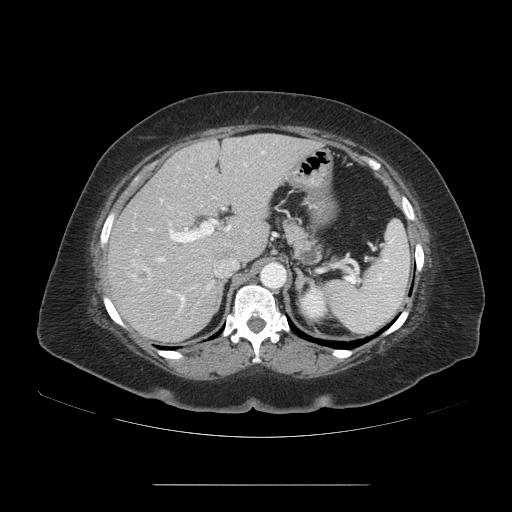
Liver, CT slice
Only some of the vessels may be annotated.
Hepatic vessel = <bbox>214, 258, 237, 276</bbox>, <bbox>160, 199, 162, 202</bbox>, <bbox>224, 225, 230, 230</bbox>, <bbox>169, 222, 171, 226</bbox>, <bbox>157, 257, 162, 261</bbox>, <bbox>167, 290, 169, 292</bbox>, <bbox>147, 228, 153, 230</bbox>, <bbox>169, 219, 216, 243</bbox>, <bbox>177, 295, 184, 305</bbox>.
Liver tumor = <bbox>134, 266, 150, 280</bbox>.